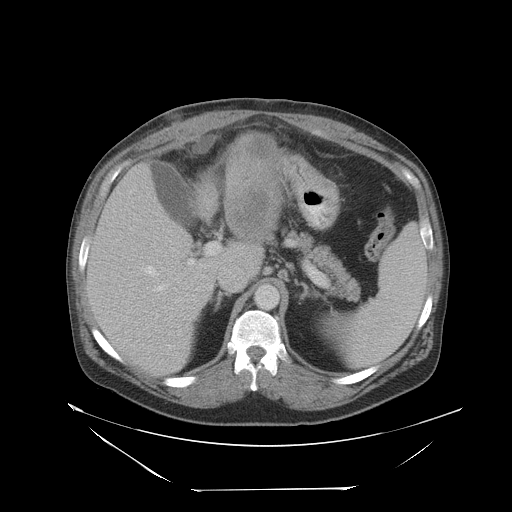 512x512 px. CT slice. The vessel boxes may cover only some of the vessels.
6 hepatic vessel regions are located at <bbox>207, 243, 219, 254</bbox>, <bbox>169, 345, 171, 348</bbox>, <bbox>153, 284, 167, 291</bbox>, <bbox>129, 191, 131, 192</bbox>, <bbox>188, 259, 194, 264</bbox>, <bbox>146, 266, 158, 275</bbox>. 2 liver tumor regions are bounded by <bbox>245, 135, 269, 160</bbox>, <bbox>228, 180, 271, 237</bbox>.